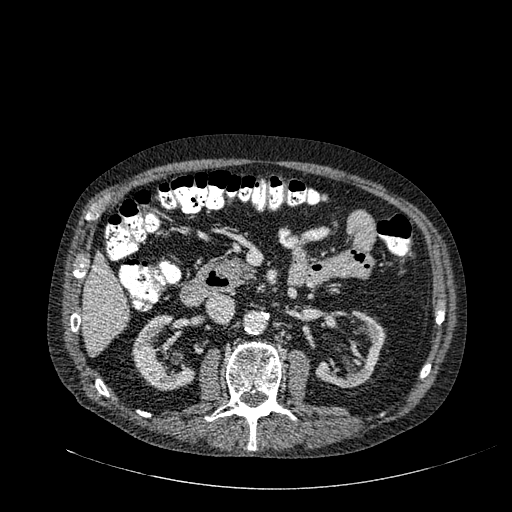 Computed tomography, Image size 512x512

liver: 83, 253, 128, 356 | kidney: 315, 311, 385, 387; 131, 315, 194, 390